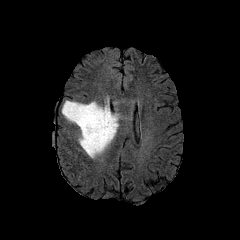
FLAIR magnetic resonance.
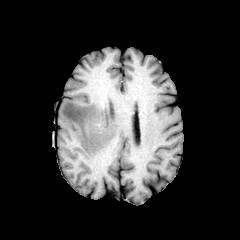
Same slice, T1-weighted MR.
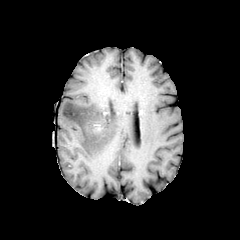
Post-contrast T1-weighted MR image.
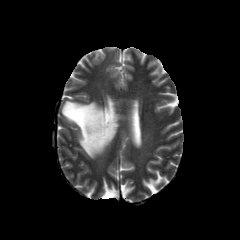
T2-weighted MR image.
Brain.
Annotated regions:
- edema: 61:100:119:158
- non-enhancing tumor core: 84:121:102:134